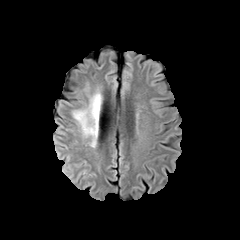
FLAIR MRI.
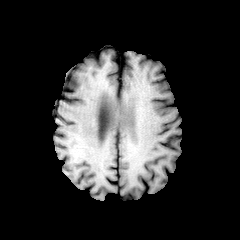
T1-weighted MR.
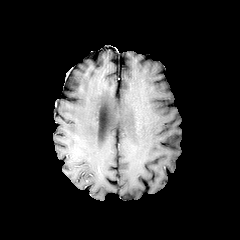
Same slice, post-contrast T1-weighted MRI.
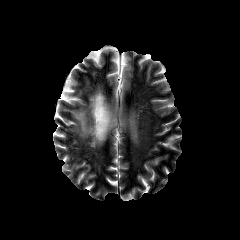
Same slice, T2-weighted MR.
240x240, Brain
The edema is bounded by [72, 86, 103, 147].